512x512 | CT | Chest 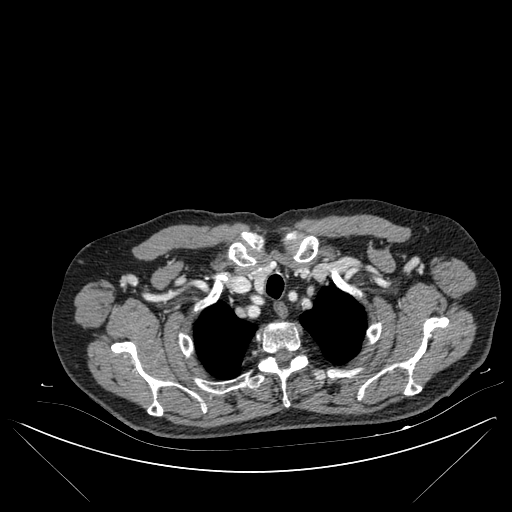

{"bone": ["box(195, 373, 263, 393)", "box(294, 236, 318, 262)", "box(179, 333, 192, 356)", "box(111, 342, 198, 415)", "box(327, 369, 360, 377)", "box(258, 356, 307, 406)", "box(241, 232, 263, 249)", "box(286, 232, 295, 239)", "box(367, 323, 381, 343)", "box(331, 267, 353, 294)", "box(228, 242, 255, 266)", "box(358, 317, 448, 399)", "box(259, 323, 299, 353)", "box(201, 273, 227, 307)"], "lung": ["box(194, 301, 255, 378)", "box(266, 276, 283, 297)", "box(300, 286, 365, 364)"]}